CT slice

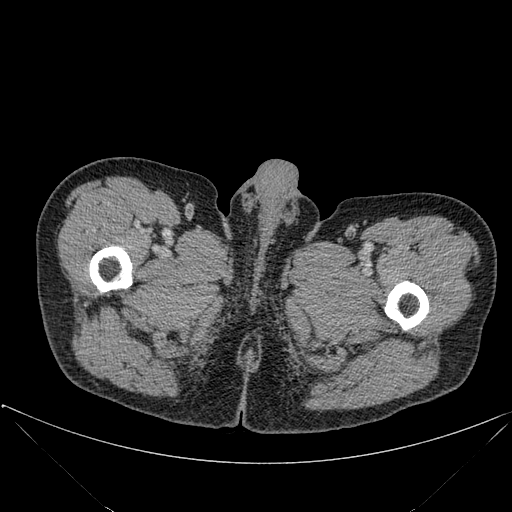
Bone: rect(89, 246, 132, 291); rect(385, 281, 428, 329).